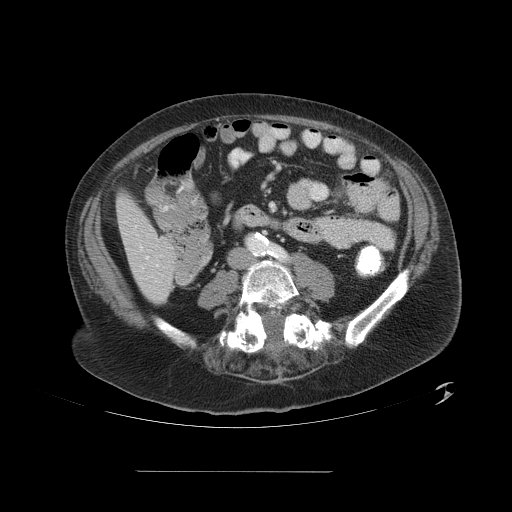
CT slice
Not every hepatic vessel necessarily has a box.
3 hepatic vessel regions are bounded by (156, 264, 157, 266), (146, 257, 148, 259), (140, 246, 142, 251).